Heart; Slice 51 of 100; Magnetic resonance; 320x320

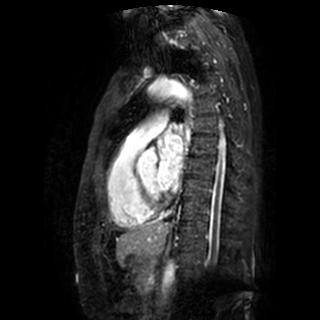

The left atrium appears at bbox=[157, 134, 182, 191].